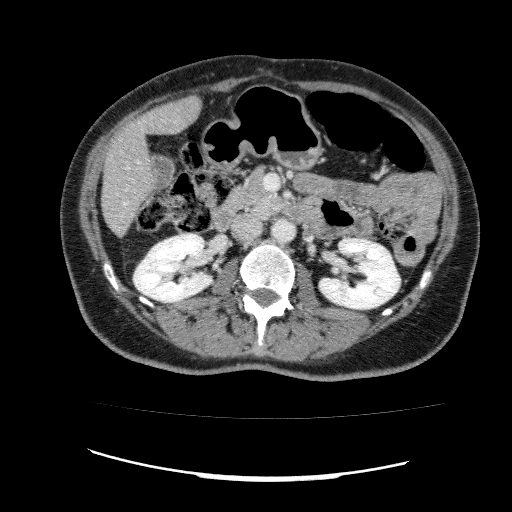 CT slice
2 kidney regions are located at (left=133, top=234, right=211, bottom=302), (left=319, top=238, right=399, bottom=308). The liver is bounded by (left=101, top=95, right=201, bottom=236).